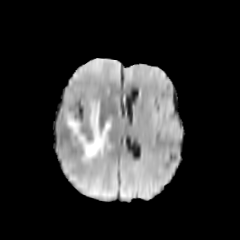
FLAIR MR.
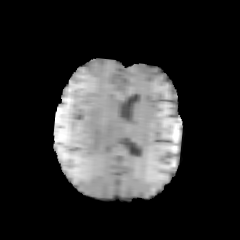
Same slice, T1-weighted MR.
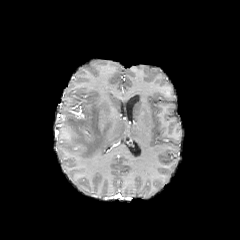
Post-contrast T1-weighted magnetic resonance of the same slice.
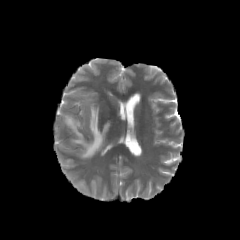
T2-weighted MR.
240x240 px; Brain
<segmentation>
  <edema>{"x1": 64, "y1": 101, "x2": 111, "y2": 160}</edema>
</segmentation>